FLAIR MR.
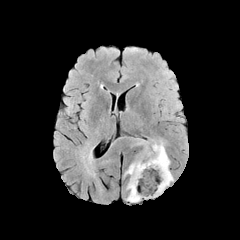
T1-weighted MR image.
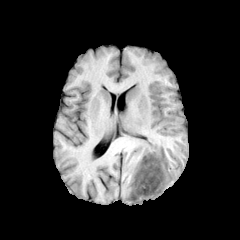
Post-contrast T1-weighted MR image.
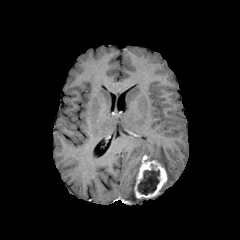
T2-weighted MR.
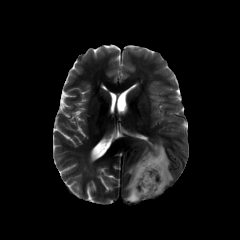
Brain
Edema: <bbox>125, 160, 142, 202</bbox>, <bbox>145, 141, 173, 193</bbox>.
Enhancing tumor: <bbox>134, 154, 167, 199</bbox>.
Non-enhancing tumor core: <bbox>138, 170, 159, 194</bbox>.